Slice index 120
FLAIR MR image.
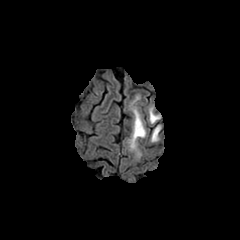
T1-weighted MRI.
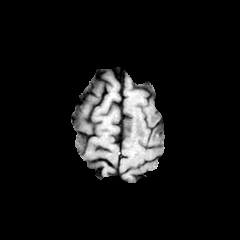
Post-contrast T1-weighted magnetic resonance.
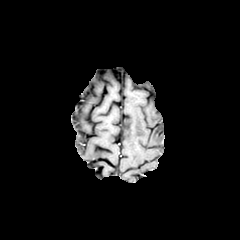
T2-weighted MR.
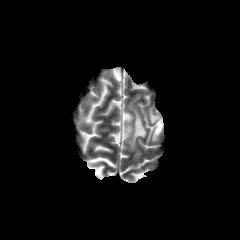
{"edema": [{"x1": 128, "y1": 106, "x2": 161, "y2": 150}]}